FLAIR MRI.
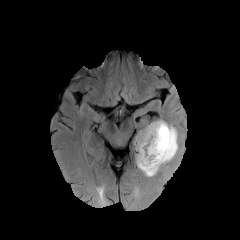
T1-weighted MR.
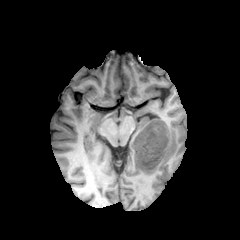
Post-contrast T1-weighted MR.
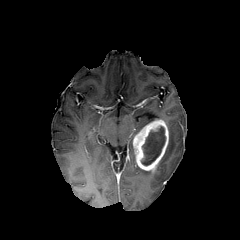
T2-weighted magnetic resonance.
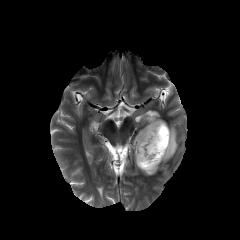
240x240 px
Non-enhancing tumor core — 142,126,165,165.
Enhancing tumor — 133,119,168,171.
Edema — 143,121,178,176.